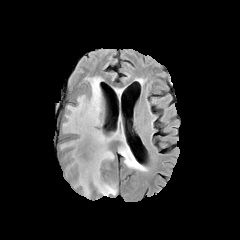
FLAIR MR image.
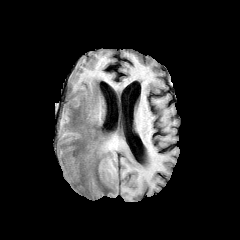
Same slice, T1-weighted MR.
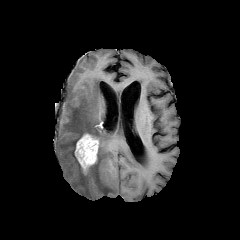
Post-contrast T1-weighted MRI of the same slice.
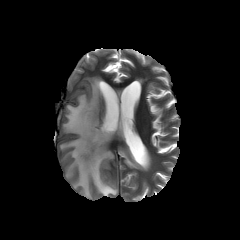
T2-weighted MRI.
240x240.
The edema lies within [60,76,137,197]. The enhancing tumor is bounded by [75,134,99,173].